Slice index 131, Image width 240 mm
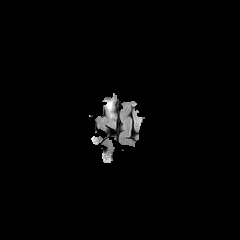
FLAIR MR.
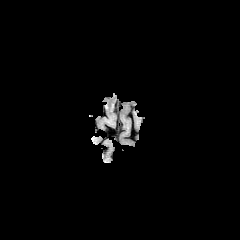
Same slice, T1-weighted magnetic resonance.
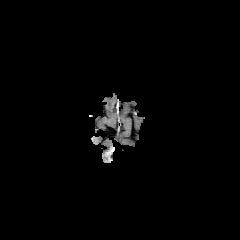
Post-contrast T1-weighted MR image.
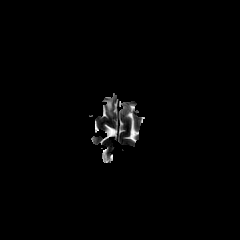
Same slice, T2-weighted MRI.
edema: {"x1": 104, "y1": 100, "x2": 113, "y2": 120}